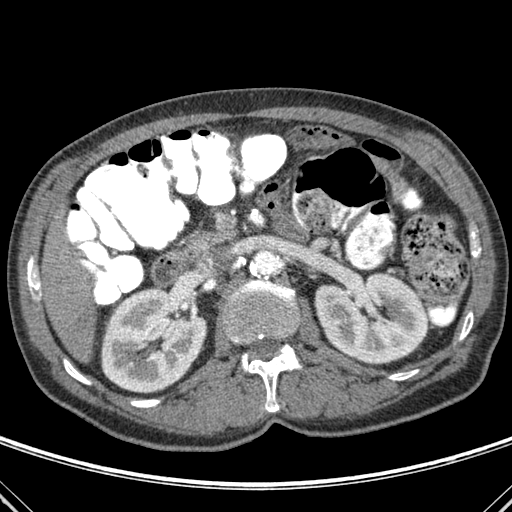

Computed tomography | 512x512 px

The liver is located at left=42, top=221, right=96, bottom=362. 9 bone regions are located at left=225, top=272, right=297, bottom=344; left=249, top=209, right=263, bottom=224; left=459, top=312, right=473, bottom=340; left=63, top=359, right=90, bottom=384; left=27, top=258, right=40, bottom=291; left=131, top=399, right=159, bottom=407; left=242, top=344, right=301, bottom=412; left=472, top=243, right=480, bottom=256; left=389, top=369, right=418, bottom=380. 2 kidney regions are located at left=316, top=263, right=427, bottom=362; left=103, top=290, right=205, bottom=391.